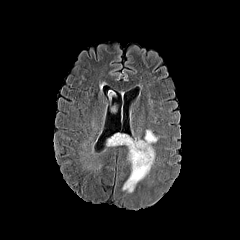
FLAIR MR image.
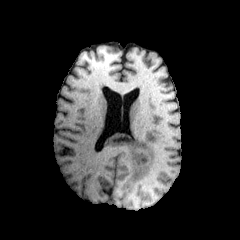
T1-weighted magnetic resonance.
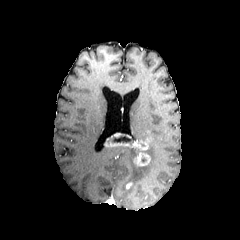
Post-contrast T1-weighted MR image.
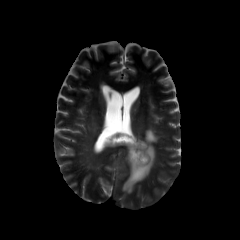
T2-weighted MRI.
<segmentation>
  <non-enhancing_tumor_core><box>110,134,132,144</box></non-enhancing_tumor_core>
  <enhancing_tumor><box>104,132,150,166</box></enhancing_tumor>
  <edema><box>123,129,157,192</box></edema>
</segmentation>